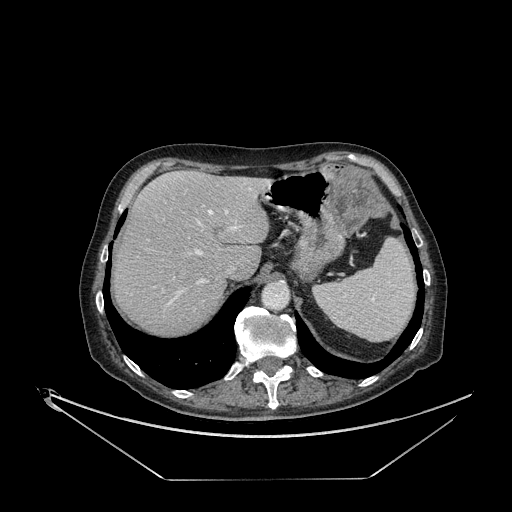

Image size 512x512. CT.
The liver lies within [114,170,270,336].